Hippocampus, Field of view 33 mm wide, 1.00 mm slice spacing, MRI slice
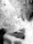
Posterior hippocampus at 12,30,23,37.